Brain
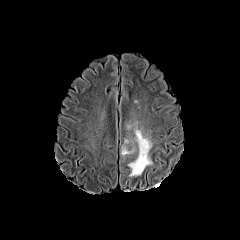
FLAIR MR.
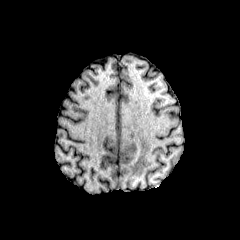
Same slice, T1-weighted MR image.
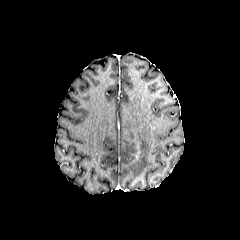
Post-contrast T1-weighted MR image.
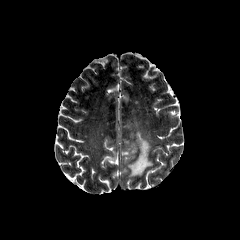
T2-weighted MRI.
2 edema regions are bounded by box(121, 149, 136, 155); box(128, 123, 152, 177).